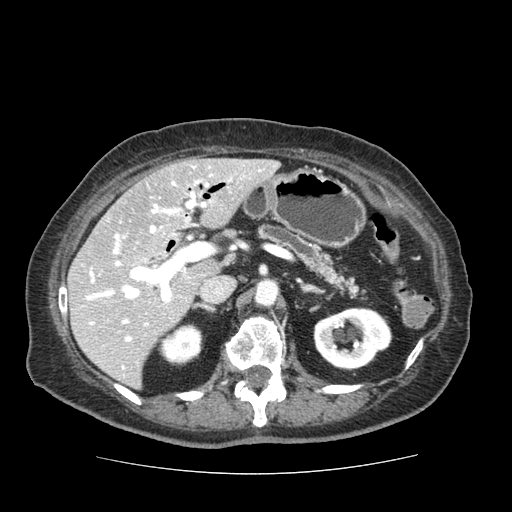 Image size 512x512. CT. The pancreas lies within [258,225,358,294].